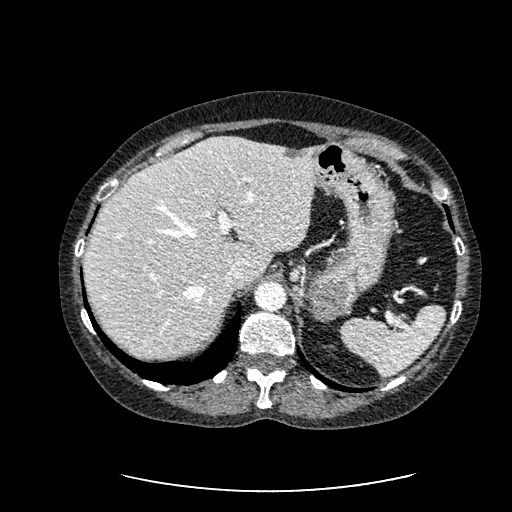 CT scan slice. * liver: left=83, top=136, right=320, bottom=356
* liver lesion: left=283, top=147, right=308, bottom=158